Abdomen. CT.
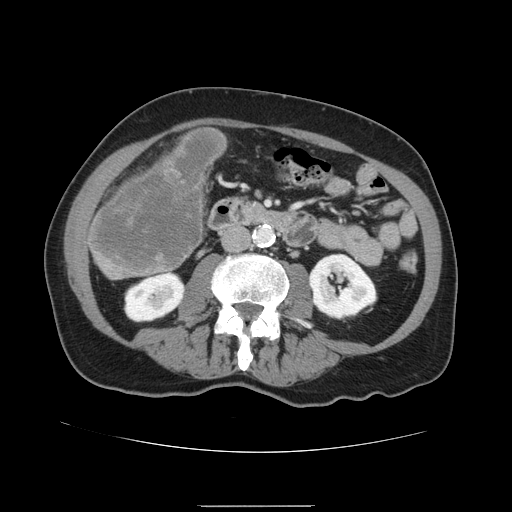

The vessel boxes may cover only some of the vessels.
The liver tumor appears at (91,131,223,273).